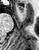

Magnetic resonance
{
  "anterior_hippocampus": [
    "box(19, 6, 23, 10)"
  ]
}